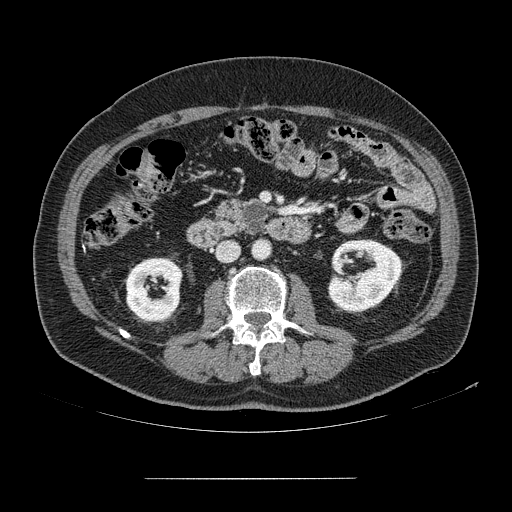

CT. The pancreas is located at box=[217, 198, 267, 235]. The pancreatic tumor appears at box=[241, 203, 266, 232].